FLAIR MR image.
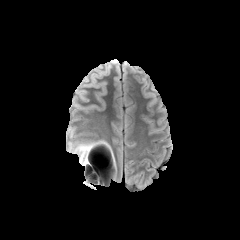
T1-weighted MRI.
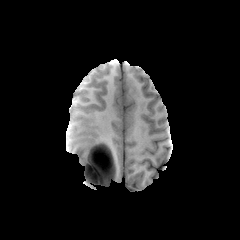
Post-contrast T1-weighted MRI.
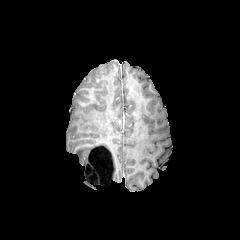
T2-weighted magnetic resonance.
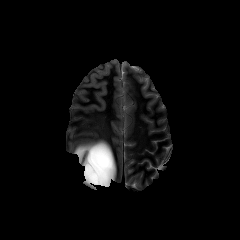
{"edema": ["(left=72, top=141, right=102, bottom=166)"], "non-enhancing_tumor_core": ["(left=84, top=145, right=109, bottom=183)"]}